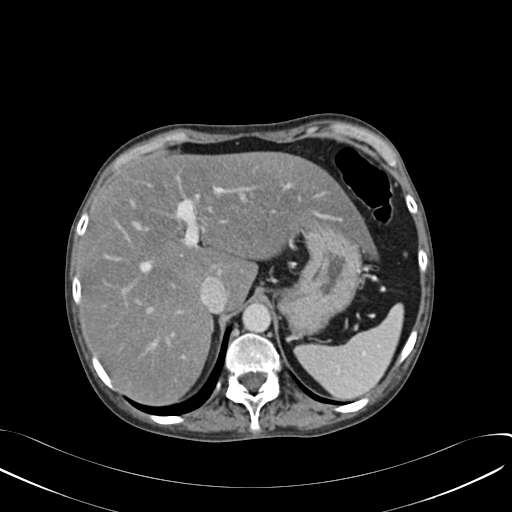

Computed tomography

Liver: box(81, 151, 375, 405).